FLAIR magnetic resonance.
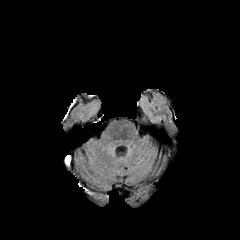
T1-weighted MR image.
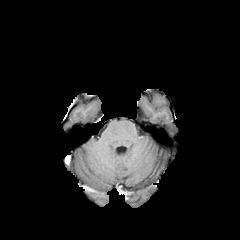
Post-contrast T1-weighted MRI.
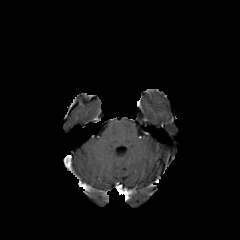
T2-weighted MR.
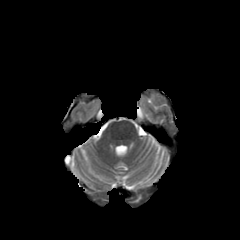
240x240 px
<segmentation>
  <edema>[x1=65, y1=155, x2=71, y2=166]</edema>
</segmentation>